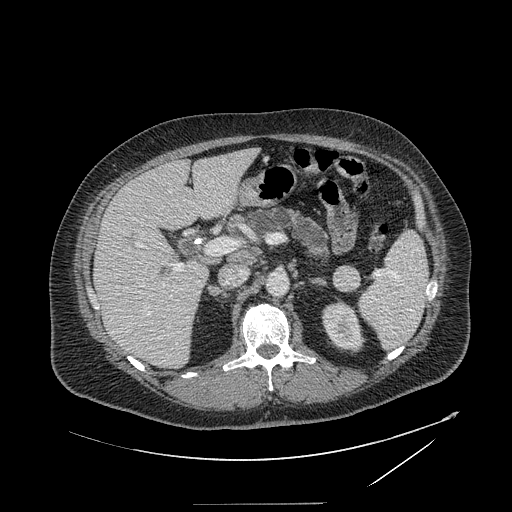
512x512 | CT image
Pancreas: bounding box <box>245,208,329,261</box>.